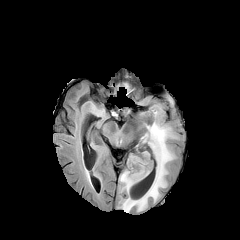
FLAIR MR image.
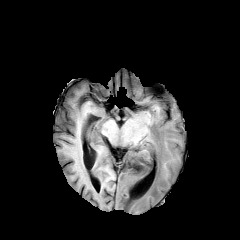
Same slice, T1-weighted magnetic resonance.
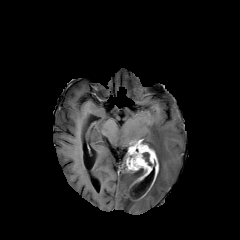
Post-contrast T1-weighted MR.
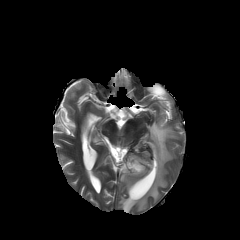
T2-weighted MRI of the same slice.
Enhancing tumor at <bbox>126, 156, 151, 172</bbox>, <bbox>150, 150, 158, 178</bbox>.
Edema at <bbox>119, 119, 175, 212</bbox>.
Non-enhancing tumor core at <bbox>128, 139, 157, 172</bbox>, <bbox>136, 168, 149, 181</bbox>.